FLAIR MRI.
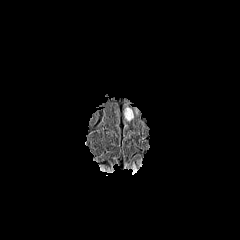
T1-weighted magnetic resonance.
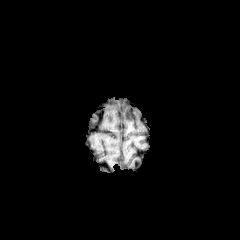
Post-contrast T1-weighted magnetic resonance.
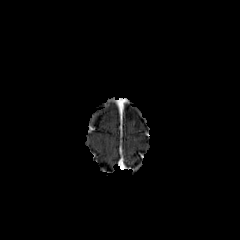
T2-weighted magnetic resonance.
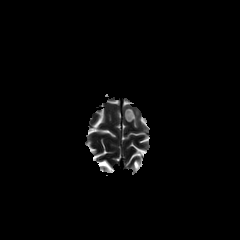
The edema is located at bbox(126, 108, 133, 119).